Pelvis; CT image; Field of view 381x381 mm; 512x512 px
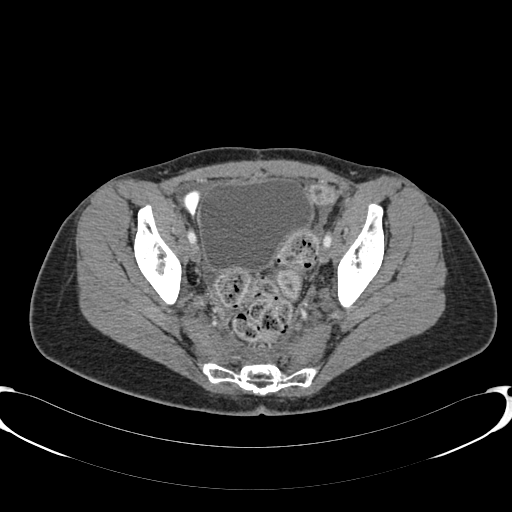
Urinary bladder = [200, 180, 310, 269].